Head | Slice 80 of 155
FLAIR MR.
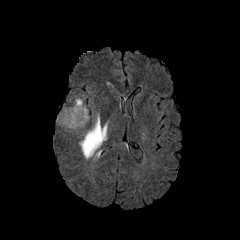
T1-weighted magnetic resonance.
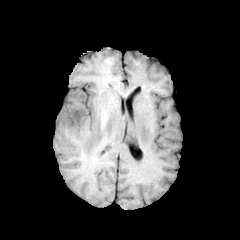
Post-contrast T1-weighted MR.
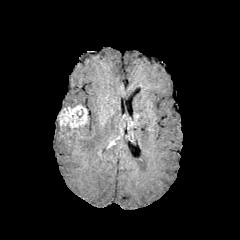
T2-weighted magnetic resonance.
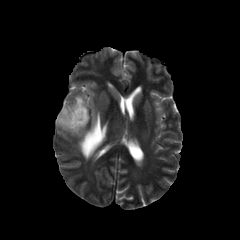
Annotated regions:
- enhancing tumor: (58, 106, 88, 128), (82, 126, 94, 138)
- edema: (72, 95, 83, 106), (78, 112, 108, 160)
- non-enhancing tumor core: (77, 118, 92, 136)